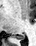

Medial temporal lobe; 36x46; MRI slice

Posterior hippocampus: bounding box box=[12, 34, 24, 39].